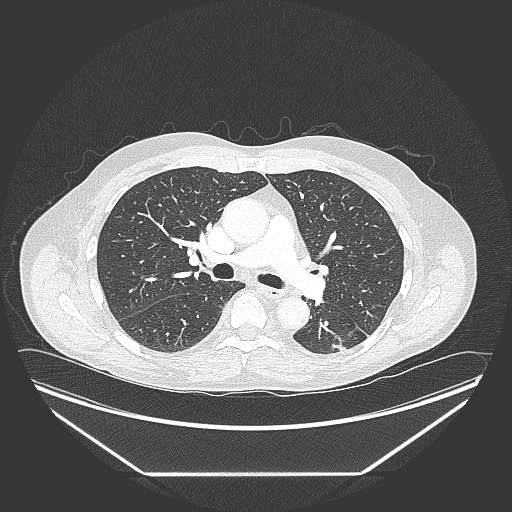
CT scan slice
The lung tumor is located at [329,330,354,352].